Liver. CT slice. Image size 512x512.

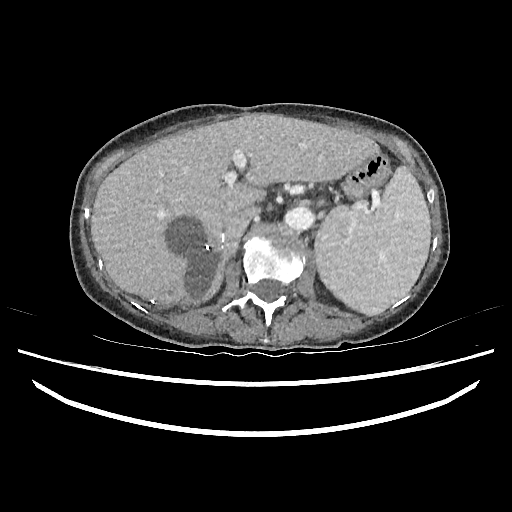 {
  "liver": [
    "[91, 114, 376, 305]"
  ],
  "hepatic_lesion": [
    "[167, 217, 218, 295]"
  ]
}